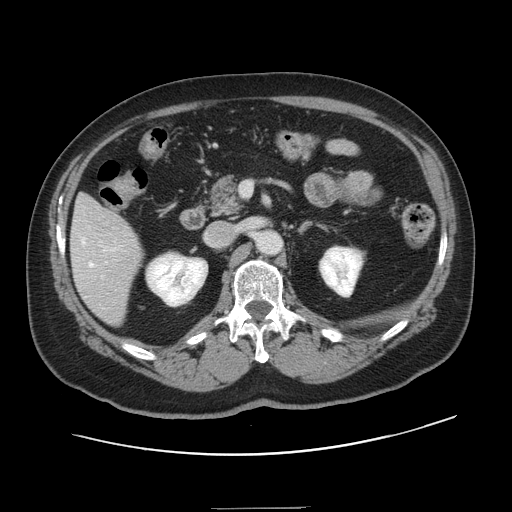

CT slice, Liver

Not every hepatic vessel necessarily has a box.
Hepatic vessel: [90,263,92,266], [82,238,84,243], [110,249,114,249].